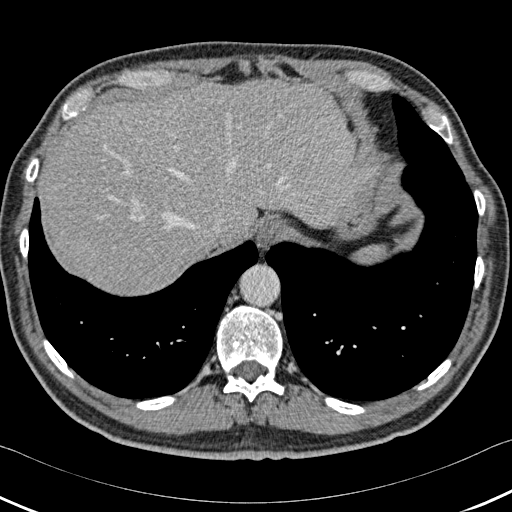 CT scan slice. Image size 512x512.
The liver lies within 38 79 372 294. 2 lung regions are bounded by 28 197 259 400, 265 93 478 404. 11 bone regions are bounded by 418 359 450 389, 217 306 283 401, 20 229 28 257, 474 257 483 288, 137 396 175 410, 43 340 73 377, 26 159 38 181, 68 111 77 117, 429 113 452 143, 325 398 364 414, 474 190 485 215.